Abdomen | Slice 27 of 144 | CT image | Image size 512x512
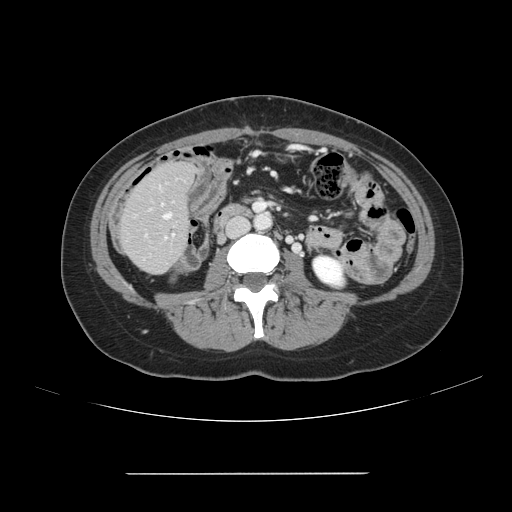 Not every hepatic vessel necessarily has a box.
Hepatic vessel — (164, 213, 170, 218), (161, 204, 162, 205).